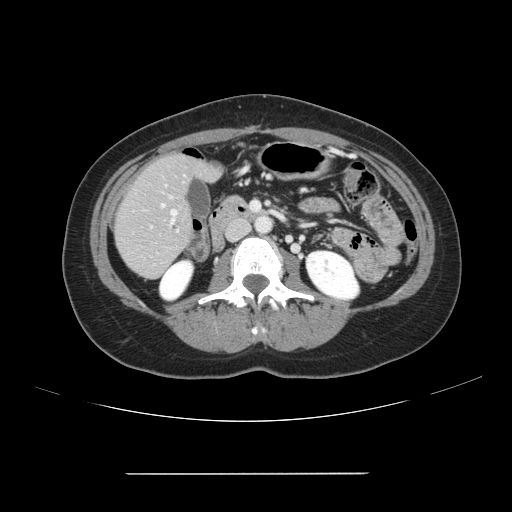

CT.

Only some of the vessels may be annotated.
Annotated regions:
- hepatic vessel: [171, 210, 176, 222], [161, 204, 164, 206]